Image size 320x320. Heart. MR.

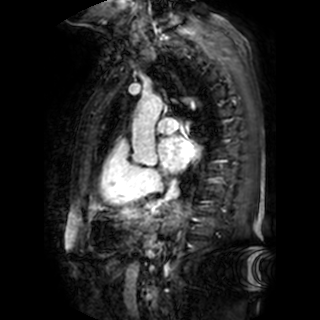
The left atrium lies within bbox=[158, 137, 200, 172].